Magnetic resonance | Slice 35/42

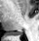 The posterior hippocampus lies within (14, 33, 22, 35).